Head
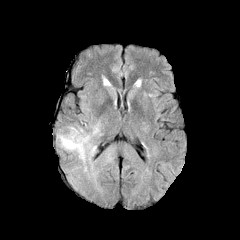
FLAIR MR image.
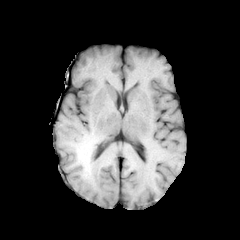
Same slice, T1-weighted MR image.
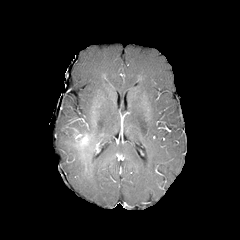
Post-contrast T1-weighted MR.
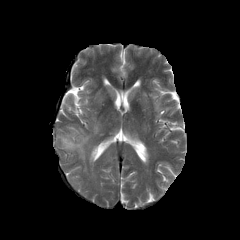
T2-weighted MR image.
- edema: <bbox>92, 122, 99, 135</bbox>, <bbox>88, 135, 95, 146</bbox>, <bbox>56, 126, 95, 171</bbox>
- non-enhancing tumor core: <bbox>70, 128, 96, 160</bbox>